Field of view 434x434 mm | CT image

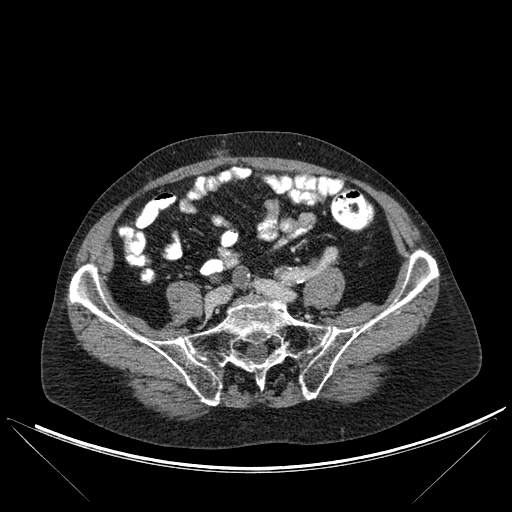

<segmentation>
  <bone>x1=70, y1=250, x2=437, y2=405</bone>
</segmentation>